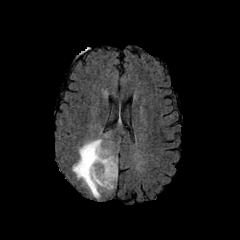
FLAIR magnetic resonance.
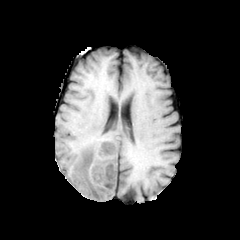
Same slice, T1-weighted MR.
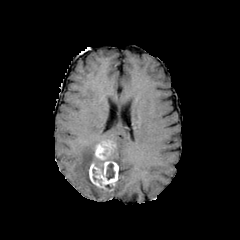
Same slice, post-contrast T1-weighted MR.
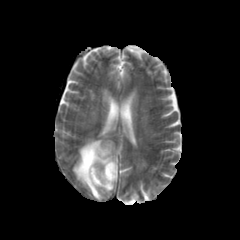
T2-weighted MRI of the same slice.
Edema: bounding box x1=72, y1=139, x2=105, y2=197.
Non-enhancing tumor core: bounding box x1=107, y1=163, x2=114, y2=179.
Enhancing tumor: bounding box x1=89, y1=141, x2=117, y2=191.